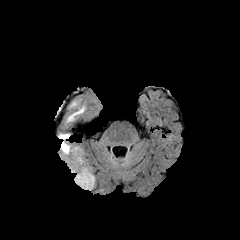
FLAIR MR.
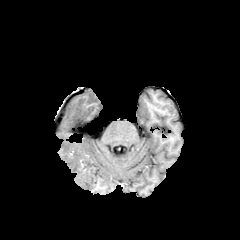
Same slice, T1-weighted MRI.
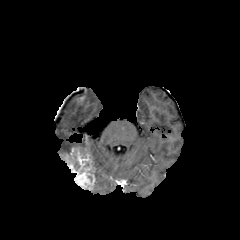
Same slice, post-contrast T1-weighted MR image.
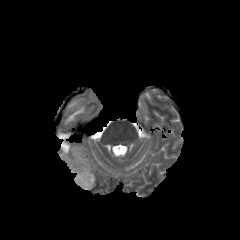
T2-weighted MR.
Image size 240x240
3 edema regions are bounded by [x1=65, y1=101, x2=86, y2=123], [x1=58, y1=134, x2=69, y2=139], [x1=61, y1=141, x2=69, y2=155]. The enhancing tumor is bounded by [x1=62, y1=153, x2=95, y2=189].